Slice index 52, Computed tomography 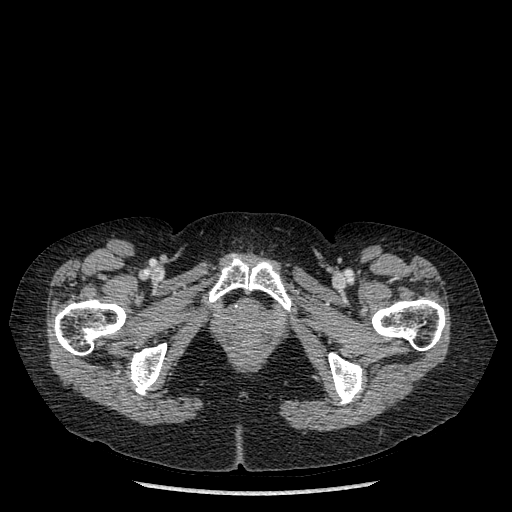

Segmented structures:
• bone: x1=372, y1=298, x2=445, y2=350; x1=209, y1=254, x2=291, y2=311; x1=328, y1=352, x2=363, y2=404; x1=53, y1=299, x2=126, y2=355; x1=128, y1=343, x2=166, y2=394